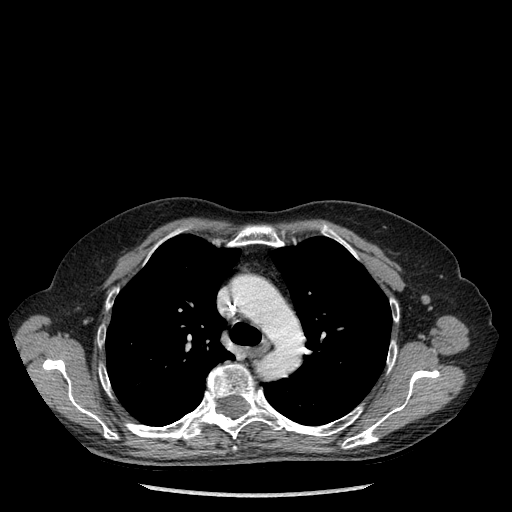

Chest. CT image.
{"bone": ["[146,228,184,260]", "[227,225,283,246]", "[125,364,362,439]", "[322,225,357,258]", "[106,290,114,309]", "[342,370,439,448]", "[390,298,399,321]", "[97,325,105,346]", "[99,365,111,396]", "[387,341,396,372]", "[42,357,118,439]"], "lung": ["[105,234,260,426]", "[264,236,391,425]"]}